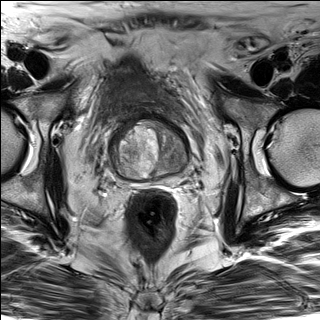
T2-weighted MR.
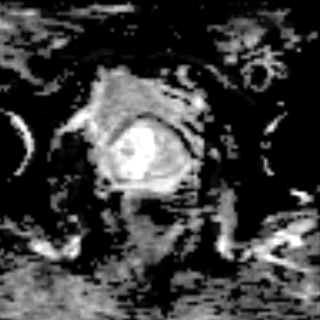
Same slice, ADC MRI.
Prostate.
The prostate transition zone is bounded by rect(109, 117, 187, 181). The prostate peripheral zone is located at rect(109, 152, 187, 186).